FLAIR MRI.
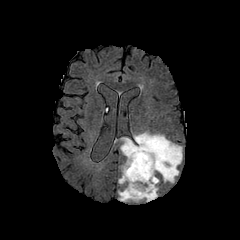
T1-weighted MRI.
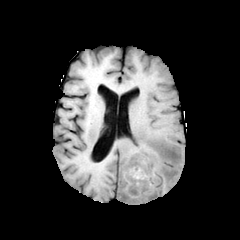
Post-contrast T1-weighted magnetic resonance.
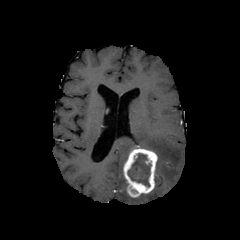
T2-weighted MR.
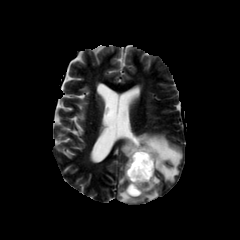
240x240 | Head
edema: 118,176,160,202; 119,136,134,156; 133,132,182,183; 118,175,125,184 | enhancing tumor: 122,144,158,198 | non-enhancing tumor core: 132,154,149,174